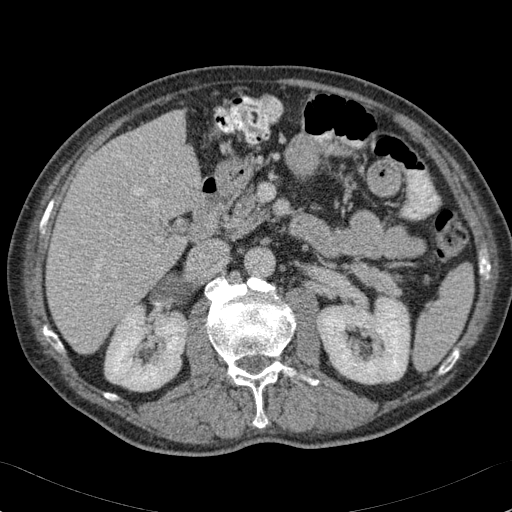 CT scan slice; 512x512
Kidney: bounding box left=105, top=306, right=186, bottom=390; left=316, top=297, right=409, bottom=383.
Liver: bounding box left=47, top=111, right=198, bottom=353.